FLAIR MR image.
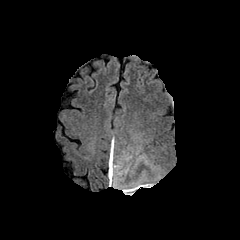
T1-weighted magnetic resonance.
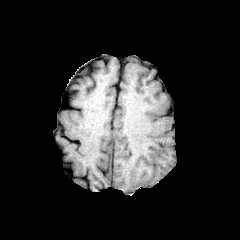
Post-contrast T1-weighted magnetic resonance.
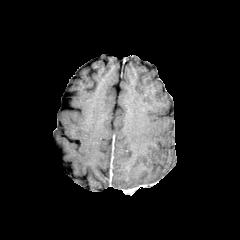
T2-weighted MRI.
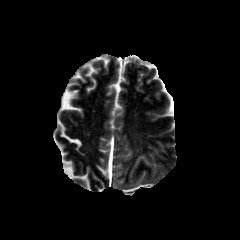
Head.
Edema: bounding box 108, 143, 122, 186; 120, 178, 152, 189.